Image size 512x512 | CT
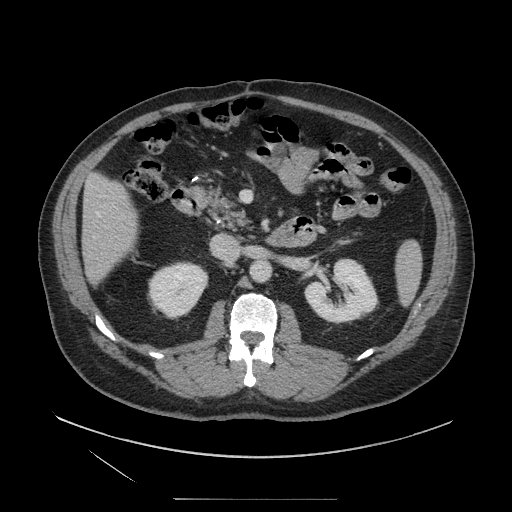

Segmented structures:
• pancreas: (205,188,252,233)